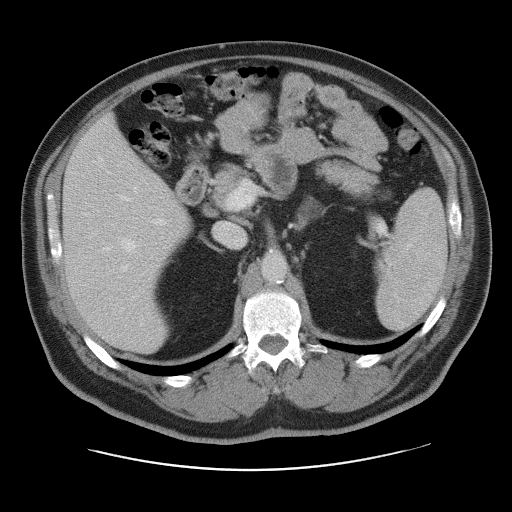 Computed tomography; 512x512 px

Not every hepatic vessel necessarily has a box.
{"hepatic_vessel": ["(132,184,137,192)", "(227,182,255,208)", "(221,224,230,229)", "(149,217,166,225)", "(234,239,242,244)", "(118,194,131,200)", "(121,265,128,270)", "(121,239,136,251)"]}